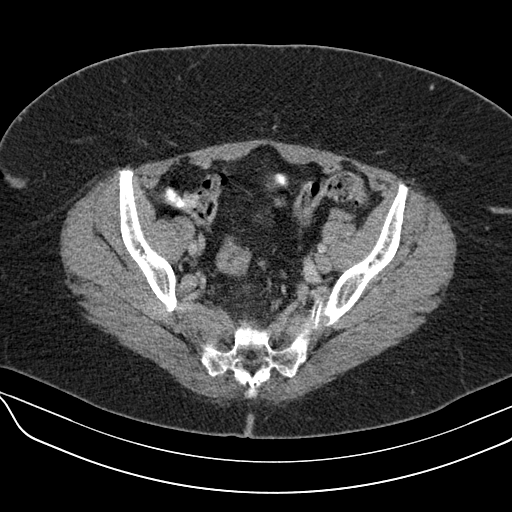

CT scan slice; 512x512
<segmentation>
  <colon_tumor>(216,242,250,273)</colon_tumor>
</segmentation>